FLAIR magnetic resonance.
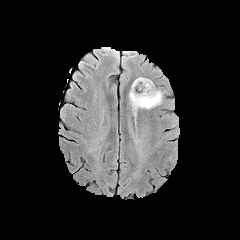
T1-weighted MR.
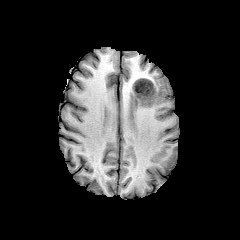
Post-contrast T1-weighted magnetic resonance.
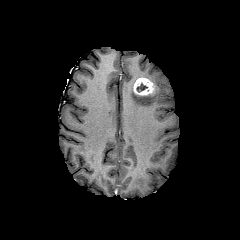
T2-weighted MR.
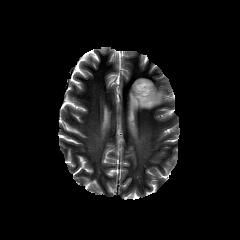
Brain
<segmentation>
  <enhancing_tumor>(x1=133, y1=77, x2=154, y2=95)</enhancing_tumor>
  <non-enhancing_tumor_core>(x1=136, y1=83, x2=147, y2=92), (x1=136, y1=90, x2=154, y2=98)</non-enhancing_tumor_core>
  <edema>(x1=129, y1=83, x2=163, y2=119)</edema>
</segmentation>